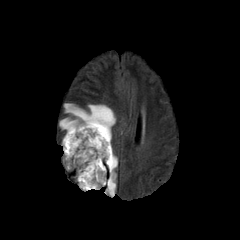
FLAIR MRI.
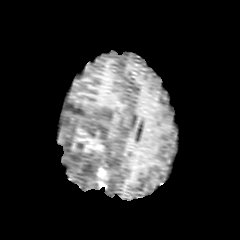
Same slice, T1-weighted MR image.
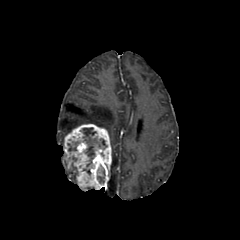
Post-contrast T1-weighted magnetic resonance.
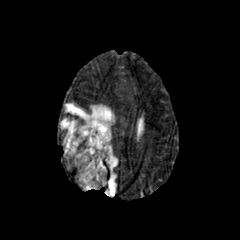
T2-weighted magnetic resonance.
Brain
2 non-enhancing tumor core regions are bounded by [84, 128, 93, 135], [86, 146, 94, 157]. 2 edema regions appear at [104, 152, 117, 197], [59, 103, 115, 137]. The enhancing tumor is bounded by [62, 122, 112, 191].